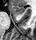
Magnetic resonance.

The anterior hippocampus appears at {"x1": 12, "y1": 6, "x2": 25, "y2": 14}.